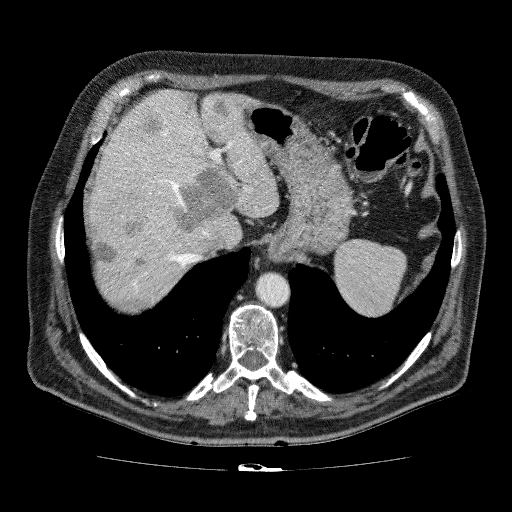
Abdomen; CT slice

Liver at bbox(84, 89, 279, 313).
Focal liver lesion at bbox(134, 109, 163, 139); bbox(120, 212, 149, 240); bbox(169, 163, 240, 234); bbox(209, 96, 230, 118); bbox(179, 91, 198, 113); bbox(85, 215, 118, 265); bbox(95, 269, 99, 281); bbox(131, 255, 150, 268).